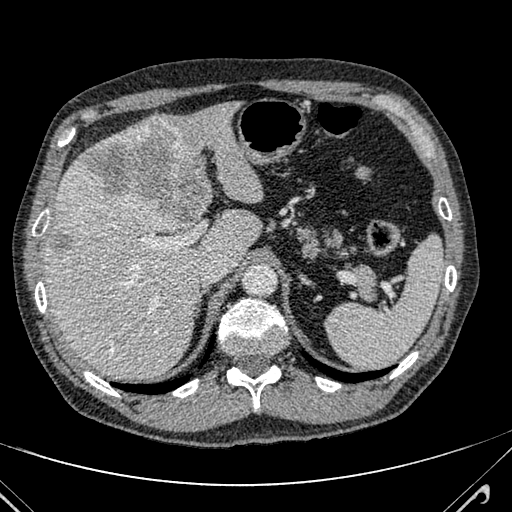
512x512 | CT
Liver: bounding box (x1=47, y1=103, x2=261, y2=377).
Hepatic lesion: bounding box (x1=85, y1=126, x2=211, y2=224), (x1=51, y1=236, x2=71, y2=252).